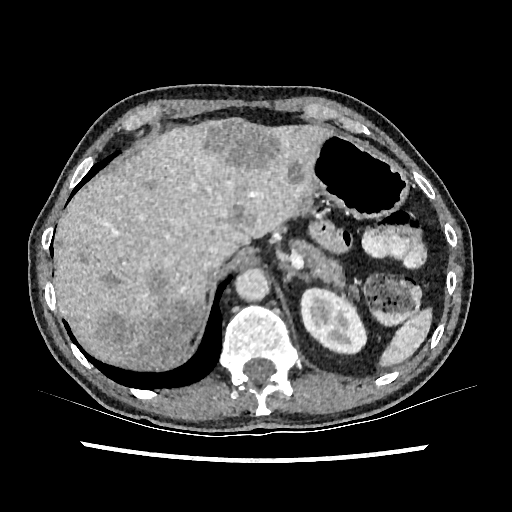 Abdomen, CT scan slice
kidney:
  - 301:289:365:352
liver_lesion:
  - 95:271:201:367
  - 228:187:254:230
  - 287:160:308:185
  - 77:252:88:264
  - 203:120:280:169
  - 299:193:306:205
  - 142:179:157:190
  - 100:271:123:288
  - 57:239:63:248
liver:
  - 57:124:331:367